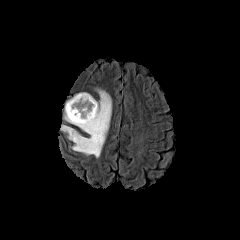
FLAIR MR.
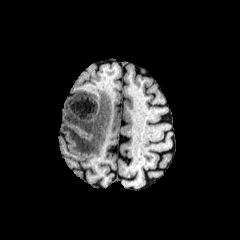
Same slice, T1-weighted magnetic resonance.
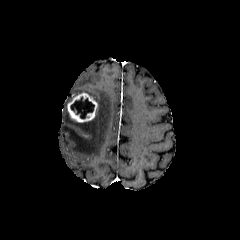
Post-contrast T1-weighted MR image.
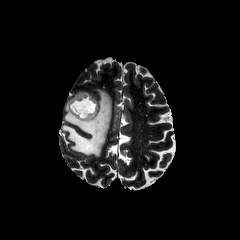
Same slice, T2-weighted MRI.
Segmented structures:
• edema: left=61, top=86, right=112, bottom=157
• non-enhancing tumor core: left=70, top=95, right=94, bottom=119
• enhancing tumor: left=66, top=92, right=97, bottom=122